Field of view 240 mm wide, 1.00 mm slice spacing, 240x240
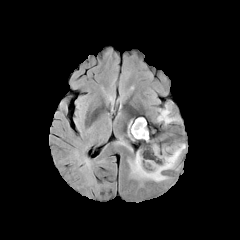
FLAIR MR.
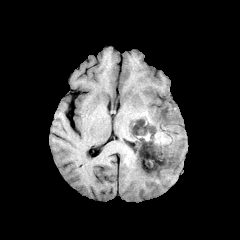
T1-weighted MR image.
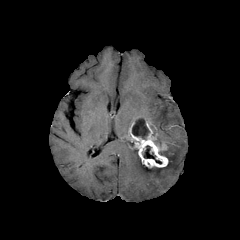
Post-contrast T1-weighted MR image.
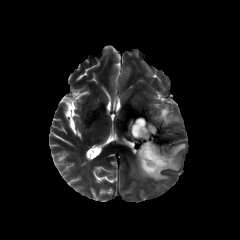
T2-weighted MR image.
edema:
  - bbox(117, 138, 132, 150)
  - bbox(156, 103, 180, 124)
  - bbox(129, 143, 185, 181)
enhancing_tumor:
  - bbox(128, 121, 167, 167)
non-enhancing_tumor_core:
  - bbox(142, 164, 158, 171)
  - bbox(142, 145, 161, 164)
  - bbox(132, 117, 150, 139)